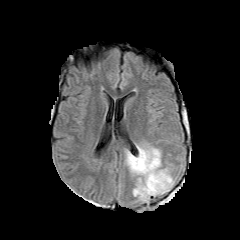
FLAIR MR.
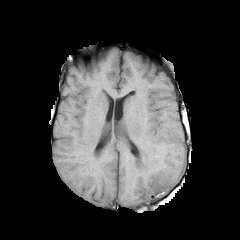
T1-weighted magnetic resonance.
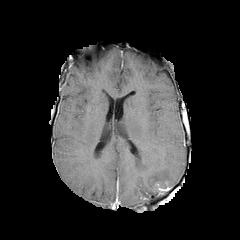
Post-contrast T1-weighted MR.
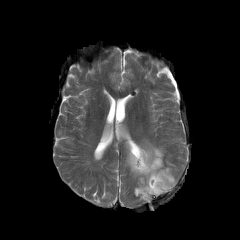
T2-weighted MRI.
Head, 240x240
Enhancing tumor = l=155, t=182, r=169, b=193.
Edema = l=125, t=142, r=177, b=202.